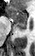

35x56; Hippocampus; MRI slice

Posterior hippocampus: [16, 23, 26, 29].
Anterior hippocampus: [7, 6, 27, 22].